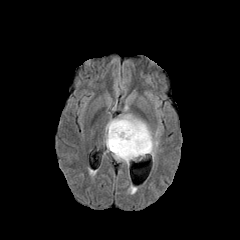
FLAIR MR.
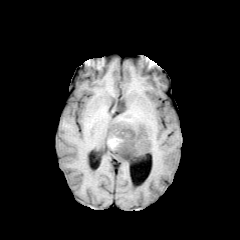
T1-weighted MR.
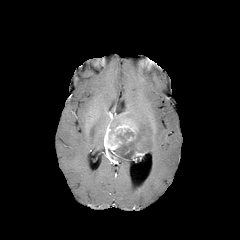
Post-contrast T1-weighted MR image.
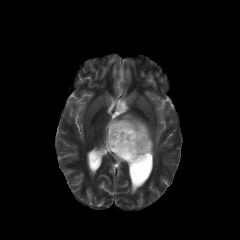
T2-weighted MRI.
Head | Image size 240x240
The enhancing tumor is bounded by left=104, top=118, right=138, bottom=156. 2 edema regions appear at left=104, top=149, right=130, bottom=166; left=108, top=97, right=159, bottom=161. The non-enhancing tumor core lies within left=113, top=126, right=149, bottom=160.